Slice index 67; Brain
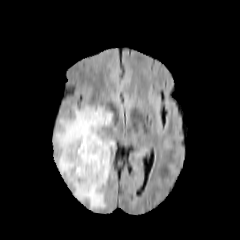
FLAIR MRI.
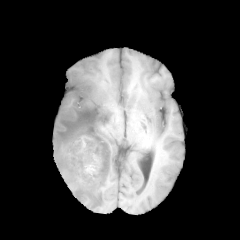
T1-weighted MRI of the same slice.
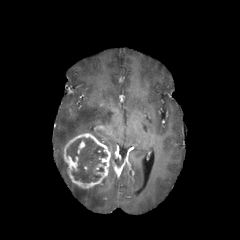
Post-contrast T1-weighted MR image of the same slice.
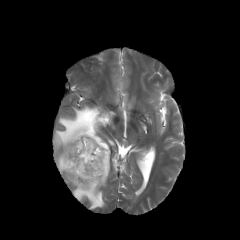
T2-weighted MR.
{"non-enhancing_tumor_core": ["box(66, 137, 108, 183)"], "enhancing_tumor": ["box(64, 132, 111, 188)", "box(78, 141, 85, 153)"], "edema": ["box(53, 105, 114, 208)"]}